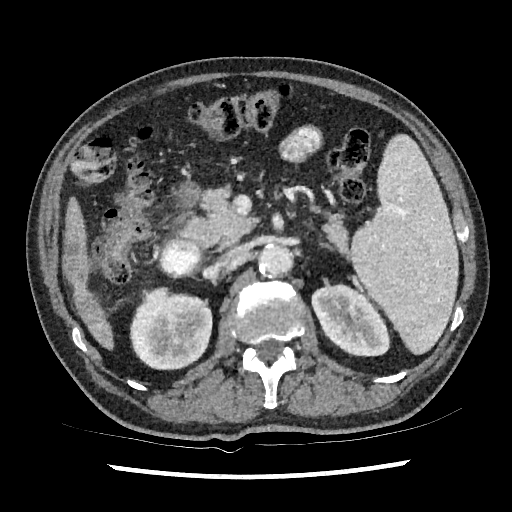

Liver. CT image.

kidney: <bbox>131, 288, 211, 368</bbox>, <bbox>312, 285, 388, 355</bbox> | liver: <bbox>65, 198, 88, 270</bbox>, <bbox>86, 317, 112, 347</bbox>, <bbox>72, 280, 93, 295</bbox> | hepatic lesion: <bbox>63, 234, 87, 283</bbox>, <bbox>74, 293, 104, 327</bbox>